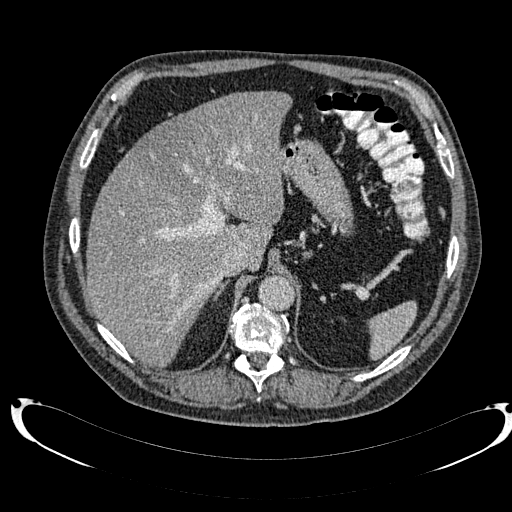

CT scan slice

liver lesion: bbox=[132, 95, 241, 204] | liver: bbox=[87, 91, 290, 366]